CT scan slice; Slice 442/654; Image width 400 mm 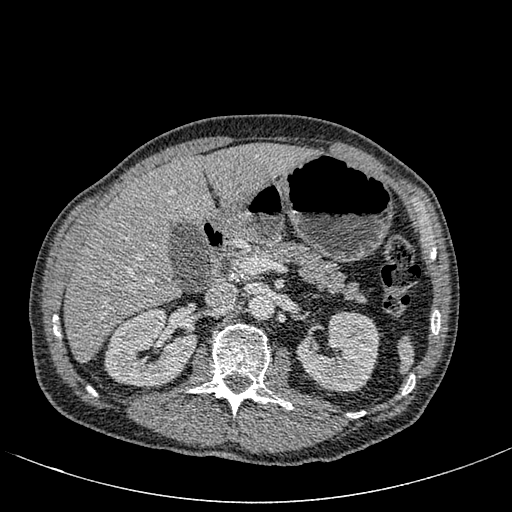 Liver — (left=64, top=144, right=321, bottom=362).
Kidney — (left=297, top=312, right=378, bottom=391), (left=105, top=309, right=196, bottom=386).